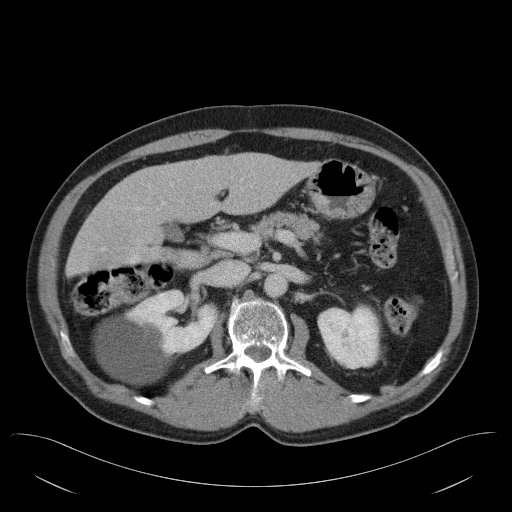 CT, Abdomen, Image size 512x512
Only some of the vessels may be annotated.
- hepatic vessel: left=241, top=178, right=242, bottom=180